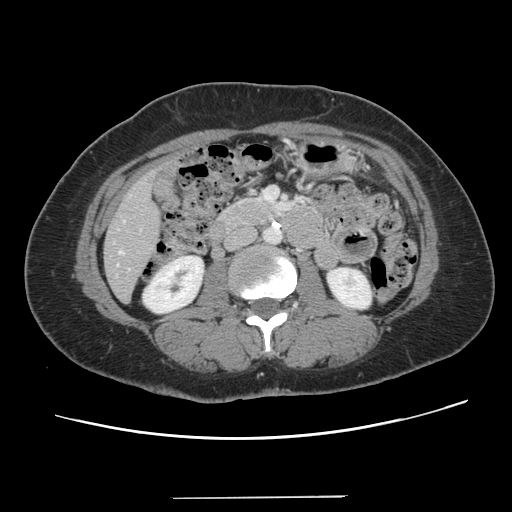
Abdomen | 512x512 px | Computed tomography
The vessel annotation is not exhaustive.
2 hepatic vessel regions are located at box=[123, 220, 125, 222]; box=[119, 251, 123, 254].